512x512, Slice 26/588, CT scan slice

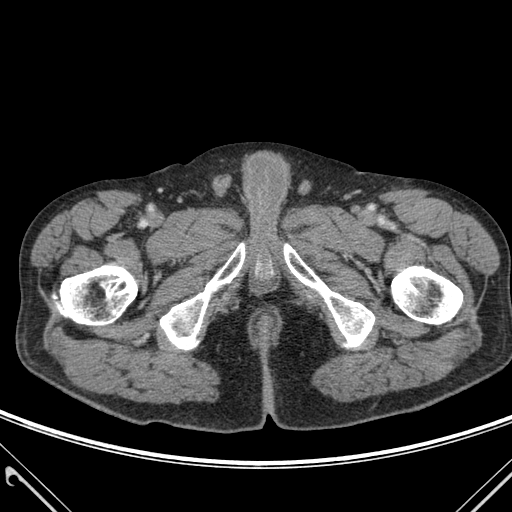 Segmented structures:
• bone: <bbox>160, 243, 244, 349</bbox>, <bbox>53, 265, 137, 325</bbox>, <bbox>391, 266, 462, 324</bbox>, <bbox>284, 244, 374, 346</bbox>